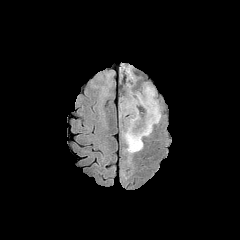
FLAIR magnetic resonance.
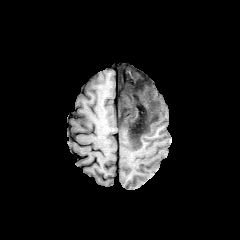
Same slice, T1-weighted MR image.
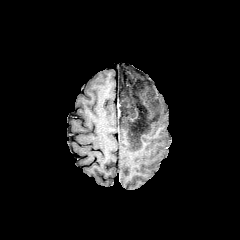
Post-contrast T1-weighted magnetic resonance.
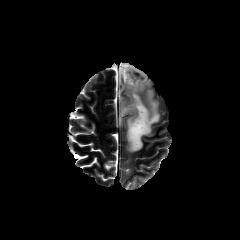
T2-weighted magnetic resonance.
Image size 240x240, Brain
Edema: [119,66,162,165].
Non-enhancing tumor core: [119,69,157,143].